Brain | Slice 125 of 155
FLAIR MR image.
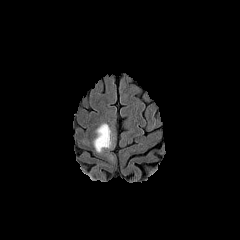
T1-weighted MR.
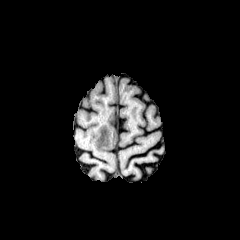
Post-contrast T1-weighted MRI.
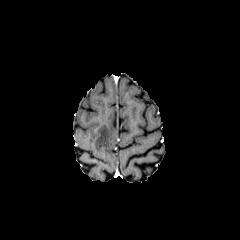
T2-weighted MR image.
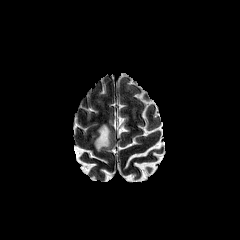
Edema = x1=94 y1=124 x2=112 y2=151.